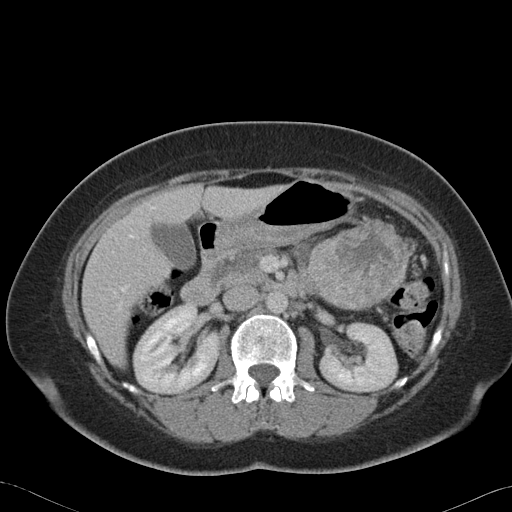 Abdomen. CT. 512x512.

pancreas:
  - box(307, 267, 327, 300)
  - box(213, 248, 269, 288)
pancreatic_tumor:
  - box(308, 222, 406, 308)